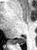

Medial temporal lobe. 37x50. MRI.
Posterior hippocampus = bbox(13, 37, 25, 44).